CT 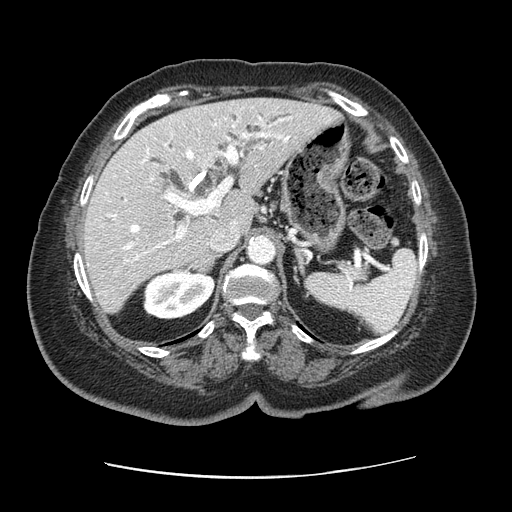 pancreas: (x1=333, y1=258, x2=370, y2=286)